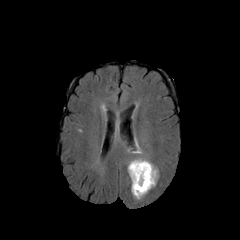
FLAIR MR image.
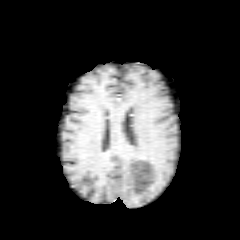
T1-weighted MRI.
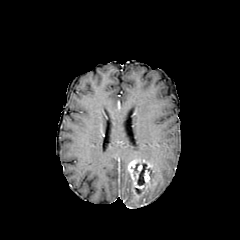
Same slice, post-contrast T1-weighted MRI.
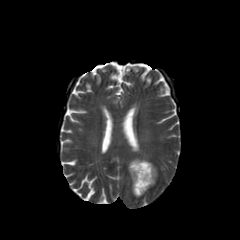
T2-weighted MR.
Segmented structures:
• enhancing tumor: box(128, 160, 151, 190)
• non-enhancing tumor core: box(137, 163, 146, 185)
• edema: box(132, 135, 142, 153); box(127, 158, 158, 199)